Liver. 512x512. Image width 335 mm. CT scan slice.

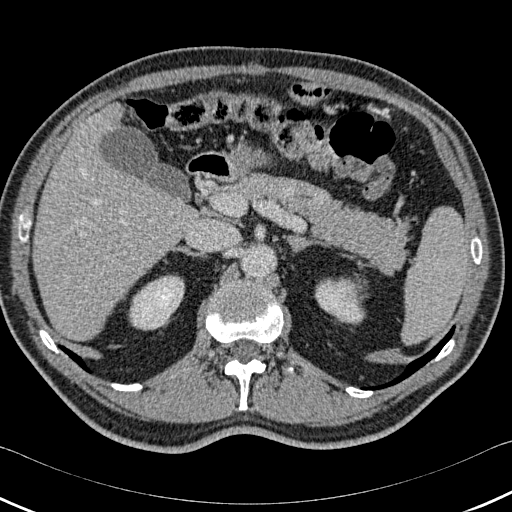 lung:
  - rect(67, 349, 93, 373)
  - rect(360, 325, 455, 390)
kidney:
  - rect(316, 281, 361, 321)
  - rect(130, 277, 183, 328)
bone:
  - rect(435, 339, 454, 361)
  - rect(346, 387, 372, 397)
  - rect(225, 359, 265, 410)
  - rect(206, 281, 283, 343)
  - rect(19, 215, 30, 241)
  - rect(40, 330, 58, 353)
  - rect(471, 237, 482, 264)
  - rect(111, 383, 142, 391)
liver:
  - rect(110, 103, 123, 121)
  - rect(33, 111, 198, 340)